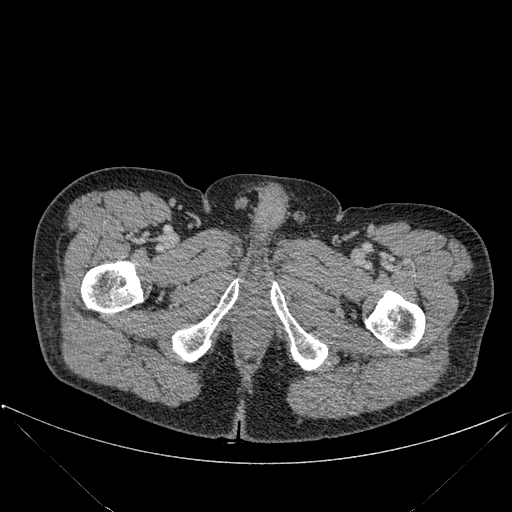 Image size 512x512; CT scan slice

bone:
  - (left=271, top=282, right=327, bottom=370)
  - (left=365, top=290, right=424, bottom=349)
  - (left=81, top=261, right=142, bottom=313)
  - (left=172, top=279, right=238, bottom=361)